Abdomen | Slice 490/685 | 512x512 | CT image
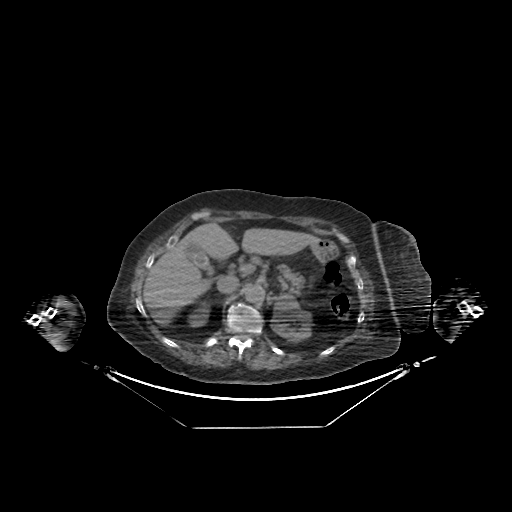

{"liver": ["142:222:322:326"], "kidney": ["189:302:208:326", "271:300:313:341"]}